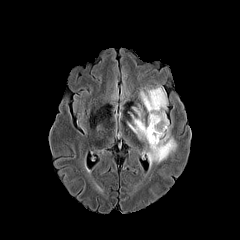
FLAIR MRI.
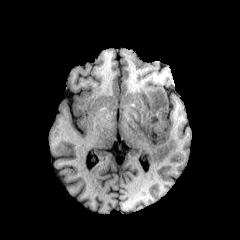
T1-weighted magnetic resonance.
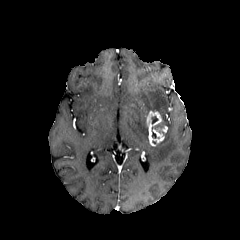
Same slice, post-contrast T1-weighted MR image.
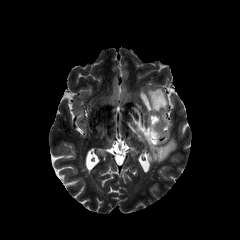
T2-weighted MRI of the same slice.
Brain
Annotated regions:
* non-enhancing tumor core: bbox(137, 109, 148, 128)
* edema: bbox(139, 86, 168, 125); bbox(127, 115, 176, 169)
* enhancing tumor: bbox(144, 110, 167, 146)